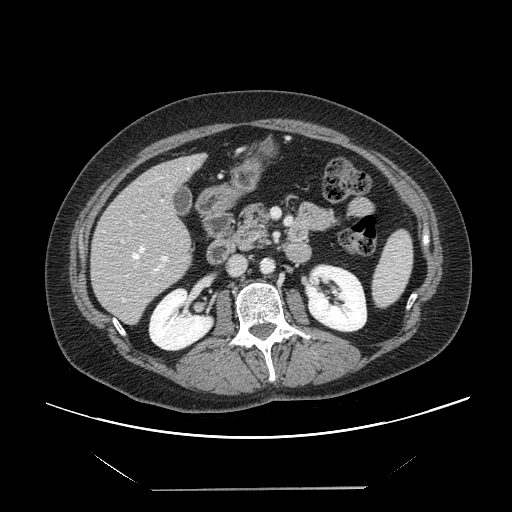 Liver. CT image.

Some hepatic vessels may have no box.
Hepatic vessel — x1=126, y1=275, x2=128, y2=276; x1=150, y1=254, x2=168, y2=273; x1=121, y1=239, x2=124, y2=241; x1=143, y1=215, x2=145, y2=218; x1=131, y1=244, x2=145, y2=266; x1=122, y1=299, x2=124, y2=300; x1=160, y1=200, x2=163, y2=202; x1=129, y1=221, x2=132, y2=225.